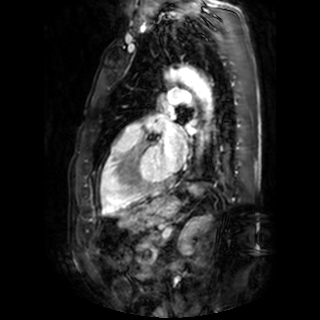 Cardiac, Magnetic resonance
2 left atrium regions are located at (x1=187, y1=125, x2=196, y2=134), (x1=156, y1=118, x2=186, y2=169).